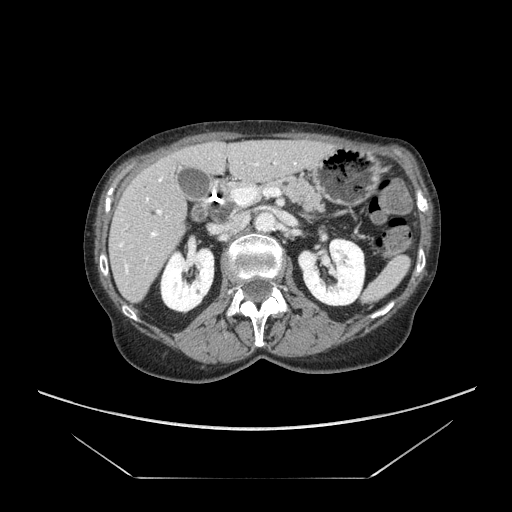 Computed tomography

The pancreas is located at bbox(262, 172, 329, 217).